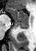

MR

posterior_hippocampus:
  - (17, 23, 30, 33)
anterior_hippocampus:
  - (9, 8, 29, 22)